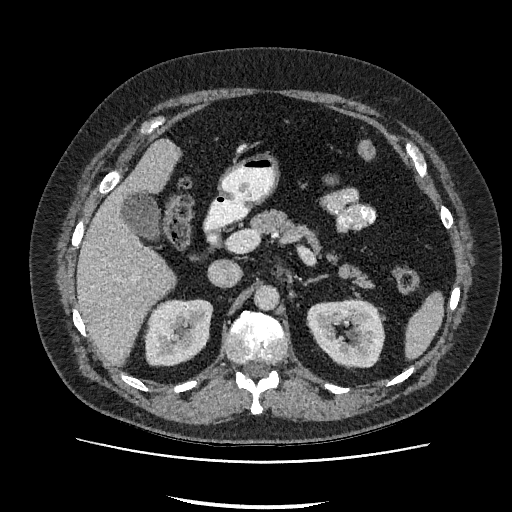 Computed tomography

2 kidney regions are located at rect(308, 300, 383, 366); rect(146, 300, 211, 364). The liver lies within rect(78, 139, 178, 365).